CT image. 512x512 px. 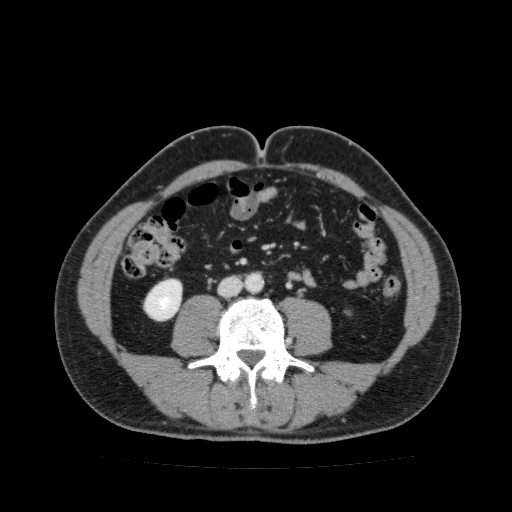

Kidney — (left=144, top=279, right=181, bottom=320).